37x45; MR image 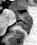

Segmented structures:
- posterior hippocampus: [18, 20, 31, 31]
- anterior hippocampus: [13, 10, 30, 19]